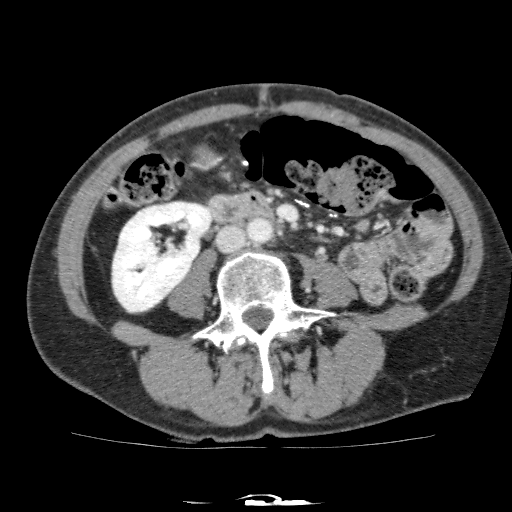
512x512 px. Computed tomography. Abdomen. Annotated regions:
- kidney: (112, 202, 210, 311)